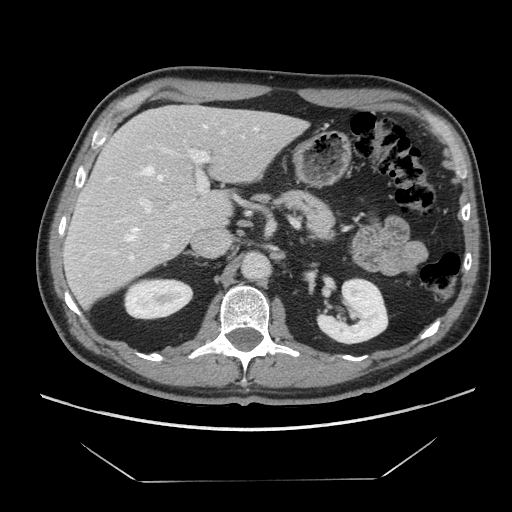

512x512; CT slice
pancreas: (left=282, top=190, right=334, bottom=239)